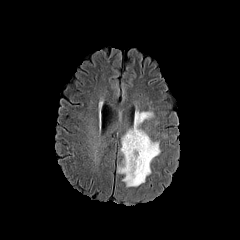
FLAIR magnetic resonance.
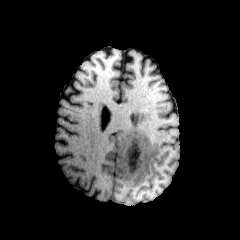
T1-weighted MR image of the same slice.
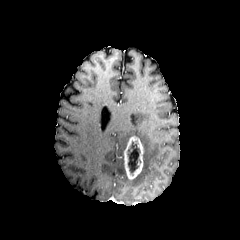
Post-contrast T1-weighted magnetic resonance of the same slice.
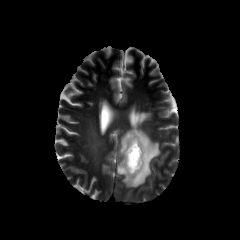
T2-weighted MR image.
Head
Annotated regions:
• enhancing tumor: region(123, 136, 144, 179)
• non-enhancing tumor core: region(127, 141, 140, 172)
• edema: region(121, 110, 160, 187)